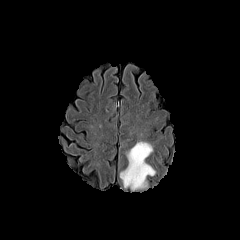
FLAIR MR image.
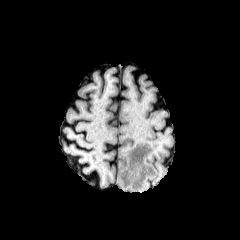
T1-weighted magnetic resonance of the same slice.
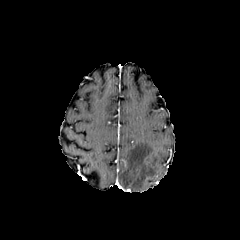
Post-contrast T1-weighted MR image.
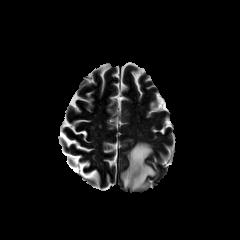
T2-weighted magnetic resonance.
Image size 240x240
Edema: [x1=120, y1=142, x2=155, y2=190].